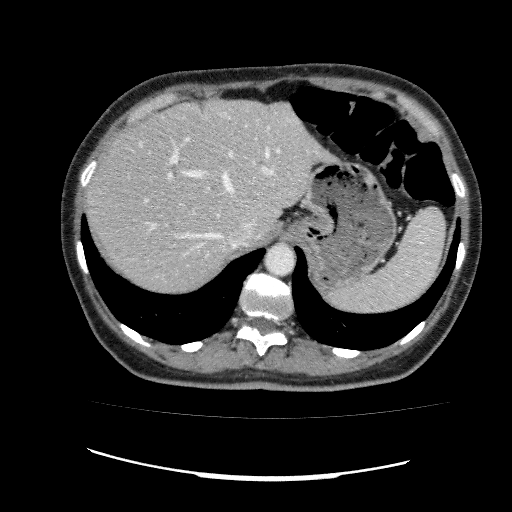 Image size 512x512. CT scan slice. Liver. liver:
  - [85, 98, 340, 294]